240x240
FLAIR MR.
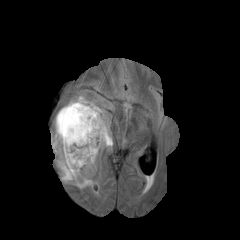
T1-weighted MR image.
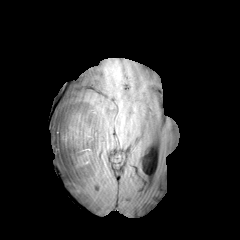
Post-contrast T1-weighted MR.
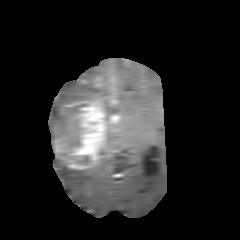
T2-weighted MRI.
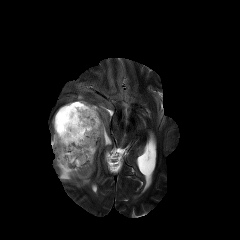
Non-enhancing tumor core: 52:104:85:139, 56:158:69:168.
Enhancing tumor: 53:101:107:168.
Edema: 100:108:112:148, 54:158:93:188, 52:95:97:127.